512x512 px, Liver, CT
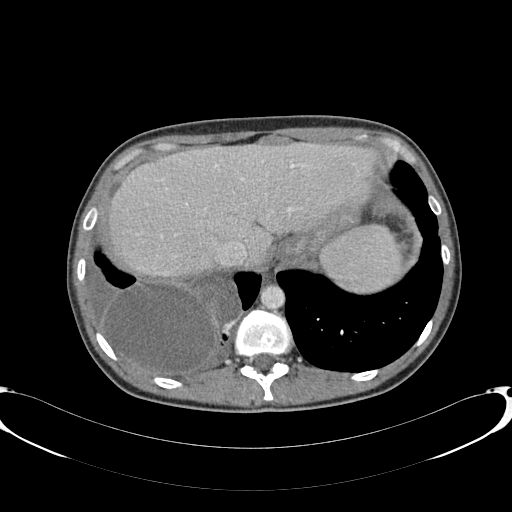 The liver lies within (110, 143, 375, 276).